CT slice; Abdomen; Image size 512x512 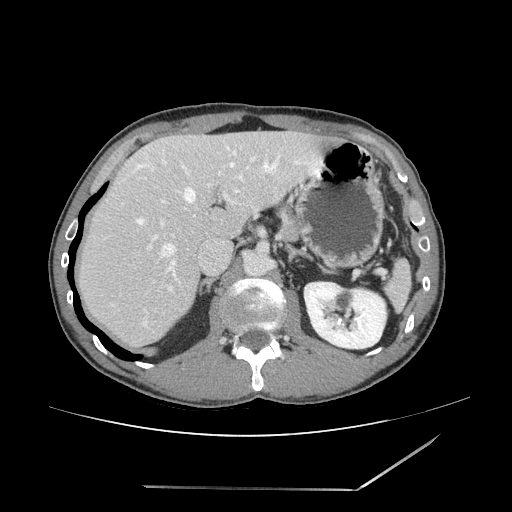
pancreas: rect(282, 216, 300, 242)